240x240 px; Brain; Image width 240 mm; Slice index 83
FLAIR MR.
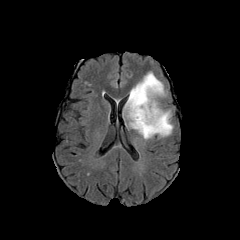
T1-weighted MRI.
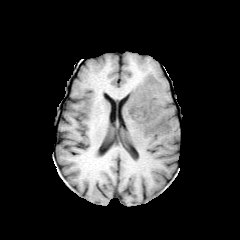
Post-contrast T1-weighted MR.
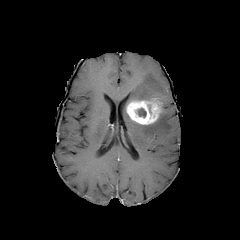
T2-weighted magnetic resonance.
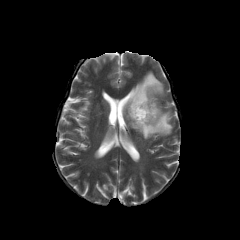
The non-enhancing tumor core is located at rect(136, 108, 146, 117). The enhancing tumor is located at rect(125, 98, 161, 124). 2 edema regions are located at rect(123, 107, 173, 139); rect(129, 72, 165, 100).